Abdomen | CT
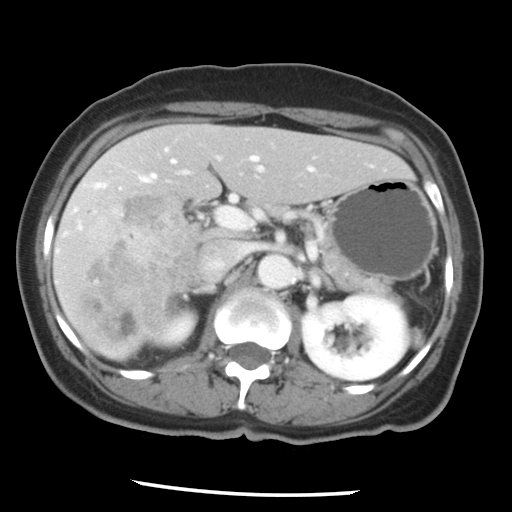

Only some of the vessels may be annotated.
<segmentation>
  <hepatic_vessel>(308,167,313,171), (165,148,167,151), (77,224,80,228), (258,166,262,169), (217,207,253,229), (136,173,156,182), (231,243,255,258), (83,179,108,202), (180,171,185,173), (171,158,176,163), (250,155,259,161), (205,256,226,271)</hepatic_vessel>
  <liver_tumor>(78,191,190,348)</liver_tumor>
</segmentation>